Abdomen, Slice index 109, CT slice 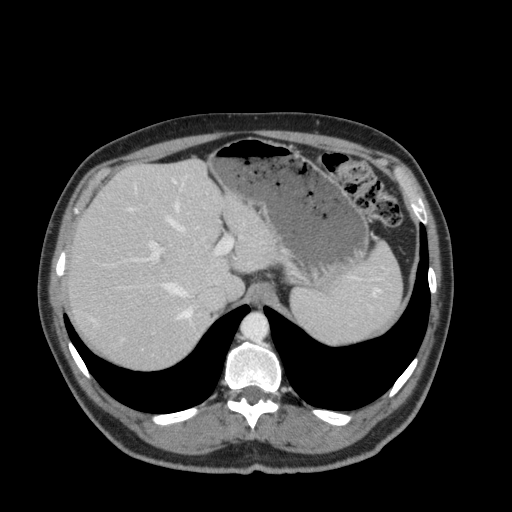

Liver: (329, 239, 402, 345), (68, 161, 277, 367).